CT scan slice. Slice index 35. 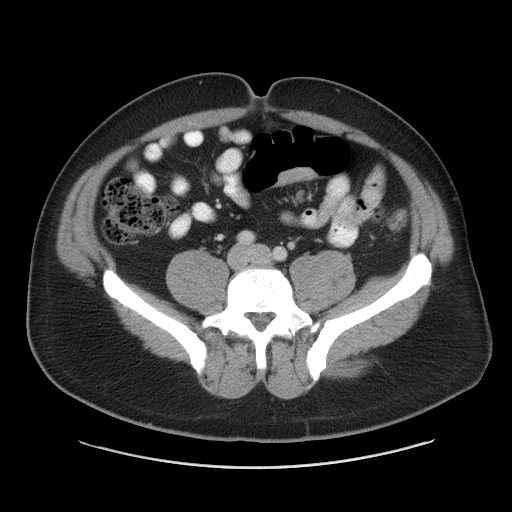 The colon tumor lies within <box>275,166,317,187</box>.